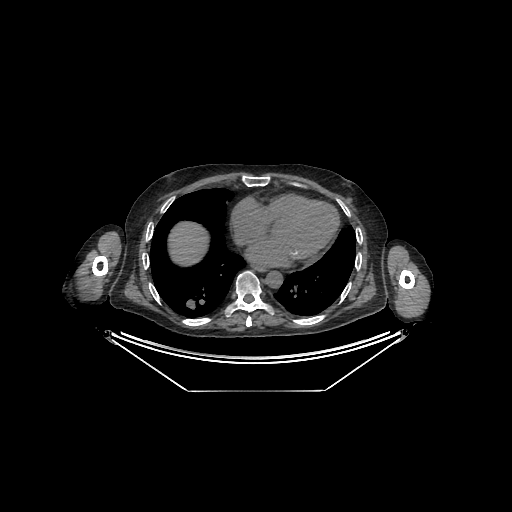

Computed tomography; 512x512

{"liver": ["<box>168,221,208,265</box>"]}